Field of view 434 mm wide, 1.00 mm slice spacing, Computed tomography

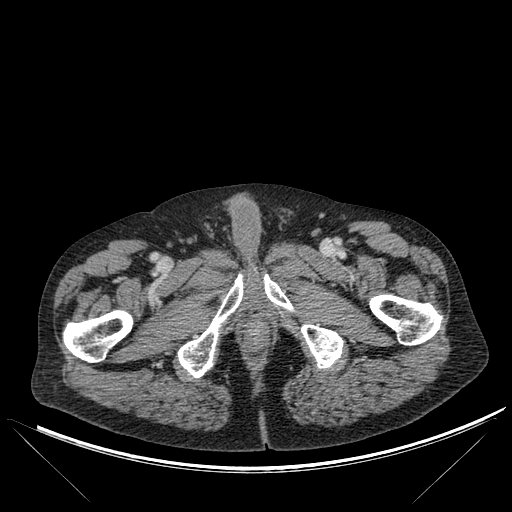 5 bone regions are located at 301:324:343:368, 369:294:441:345, 264:274:293:311, 178:274:243:377, 63:310:132:362.